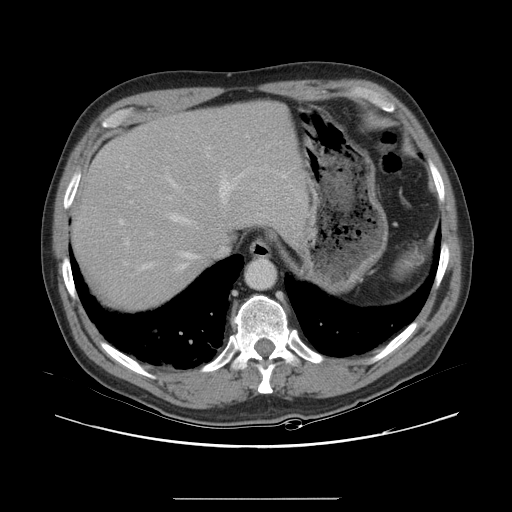 CT slice. 512x512. Abdomen.
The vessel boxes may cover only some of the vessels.
Hepatic vessel at 126,164,129,166; 176,252,196,270; 166,175,176,187; 124,238,128,250; 139,263,153,270; 127,186,129,188; 207,147,209,148; 125,264,126,265; 130,201,132,202; 141,179,143,181; 119,220,123,224; 169,196,170,198; 169,213,194,224; 219,169,248,203.